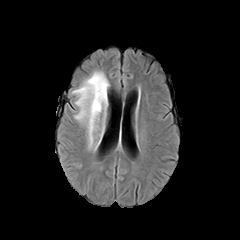
FLAIR MR image.
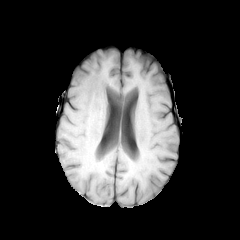
Same slice, T1-weighted magnetic resonance.
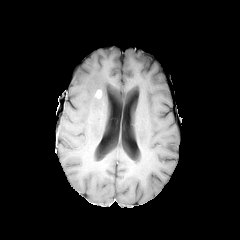
Same slice, post-contrast T1-weighted MR image.
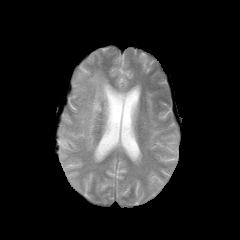
T2-weighted MR image of the same slice.
240x240.
Annotated regions:
- edema: x1=72, y1=70, x2=110, y2=150